Brain. Slice 115/155.
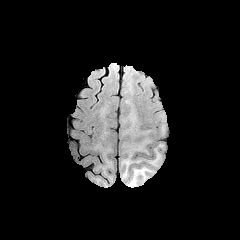
FLAIR magnetic resonance.
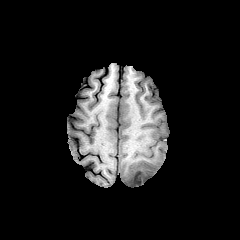
T1-weighted magnetic resonance.
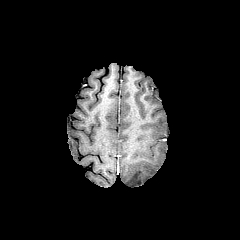
Post-contrast T1-weighted MR.
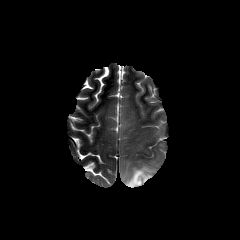
T2-weighted MR.
The non-enhancing tumor core appears at bbox=[135, 172, 143, 183]. The edema is at bbox=[122, 160, 153, 186].